Abdomen; CT image; Image width 500 mm

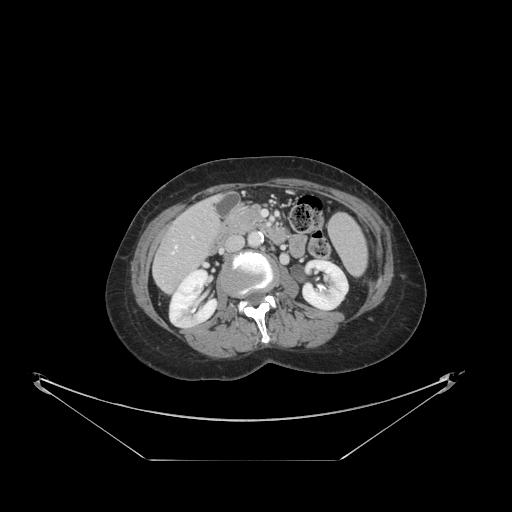 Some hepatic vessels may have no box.
3 hepatic vessel regions are located at rect(171, 252, 173, 253); rect(192, 235, 193, 237); rect(175, 245, 177, 248).